MR image | Medial temporal lobe 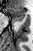
<segmentation>
  <anterior_hippocampus>l=9, t=7, r=25, b=21</anterior_hippocampus>
</segmentation>